Slice 296/696. CT scan slice. 512x512 px. 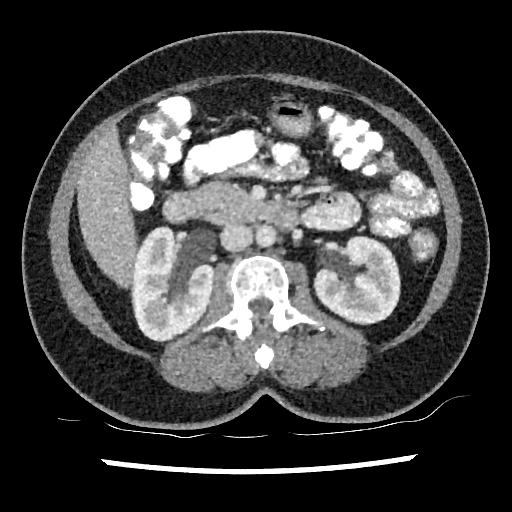

{
  "kidney": [
    "x1=315 y1=237 x2=399 y2=322",
    "x1=133 y1=228 x2=213 y2=340"
  ],
  "liver": [
    "x1=78 y1=131 x2=136 y2=284"
  ]
}